42x51 px. Slice 8 of 28. MRI. Image width 42 mm. 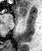
* anterior hippocampus: l=19, t=7, r=25, b=17